Abdomen, 512x512 px, Computed tomography 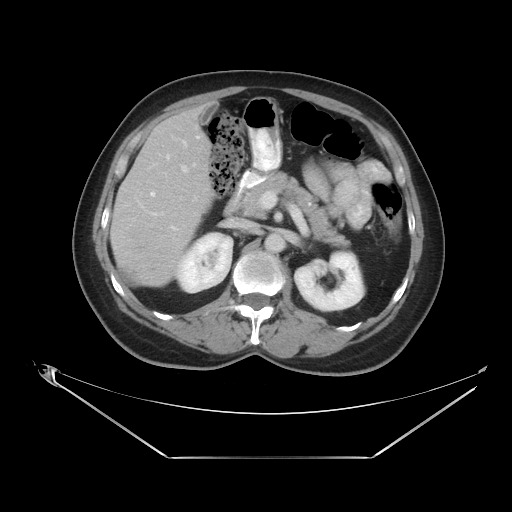
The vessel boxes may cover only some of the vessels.
The liver tumor appears at left=125, top=240, right=173, bottom=281. 2 hepatic vessel regions are located at left=192, top=163, right=195, bottom=166; left=180, top=165, right=188, bottom=172.